FLAIR MR image.
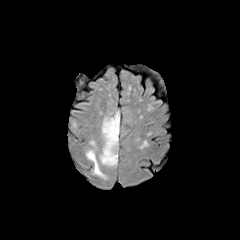
T1-weighted MR.
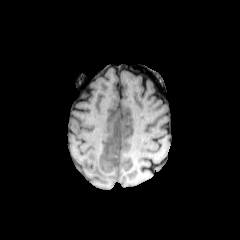
Post-contrast T1-weighted MR image.
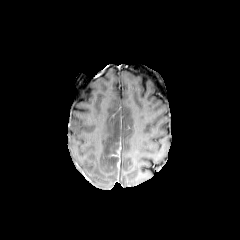
T2-weighted MR image.
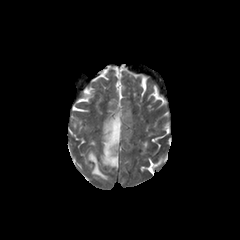
Head
The non-enhancing tumor core appears at <bbox>109, 142, 119, 166</bbox>. 2 edema regions are bounded by <bbox>99, 111, 119, 167</bbox>, <bbox>86, 140, 107, 179</bbox>. The enhancing tumor lies within <bbox>112, 143, 121, 168</bbox>.